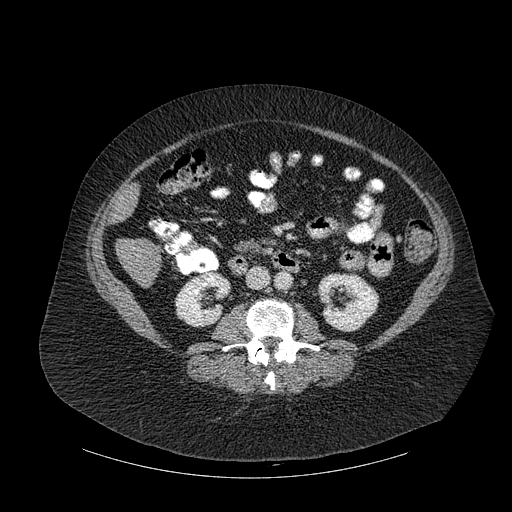
CT scan slice; Abdomen
Liver — bbox=[115, 238, 161, 287]; bbox=[110, 184, 139, 223].
Bone — bbox=[223, 300, 319, 365]; bbox=[265, 371, 274, 389].
Kidney — bbox=[319, 274, 377, 330]; bbox=[176, 272, 229, 326].